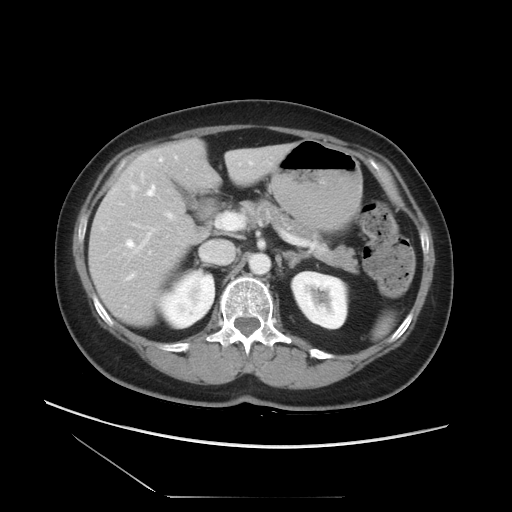

Abdomen; CT slice
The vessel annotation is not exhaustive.
11 hepatic vessel regions appear at 217:214:242:231, 127:274:134:279, 102:228:103:229, 130:185:137:194, 147:186:155:195, 159:158:162:161, 134:224:137:226, 141:173:143:181, 126:228:153:253, 167:213:173:218, 249:161:252:164.